320x320 | MR
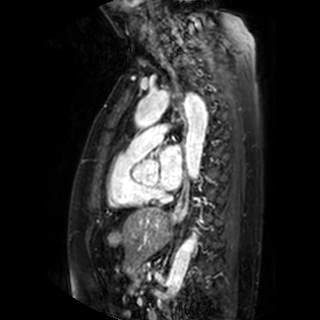

left atrium: box(160, 144, 182, 189)